FLAIR MRI.
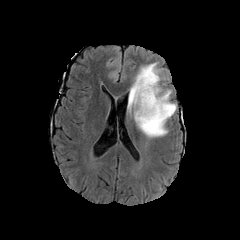
T1-weighted MR.
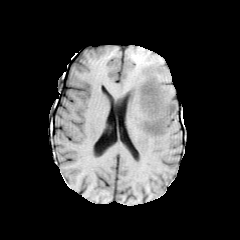
Post-contrast T1-weighted magnetic resonance.
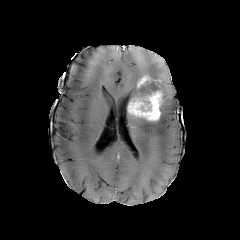
T2-weighted MR image.
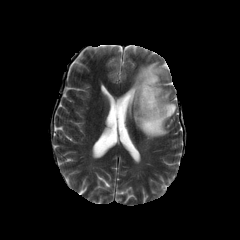
Brain.
Enhancing tumor: {"x1": 137, "y1": 75, "x2": 161, "y2": 88}, {"x1": 128, "y1": 90, "x2": 162, "y2": 121}.
Edema: {"x1": 133, "y1": 82, "x2": 177, "y2": 138}, {"x1": 128, "y1": 61, "x2": 169, "y2": 101}.
Non-enhancing tumor core: {"x1": 141, "y1": 82, "x2": 157, "y2": 95}.